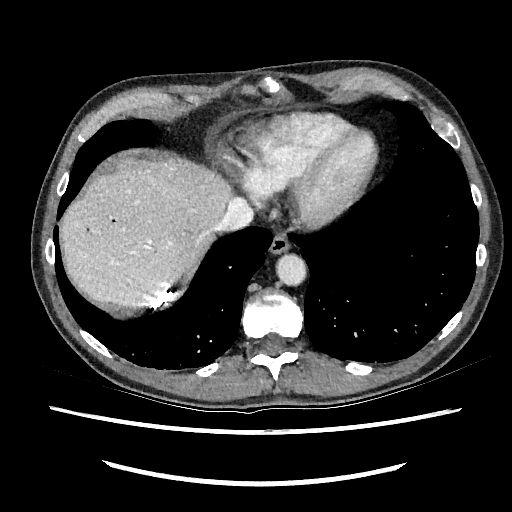

CT image | Liver
{
  "liver": [
    "x1=61 y1=157 x2=231 y2=306"
  ]
}